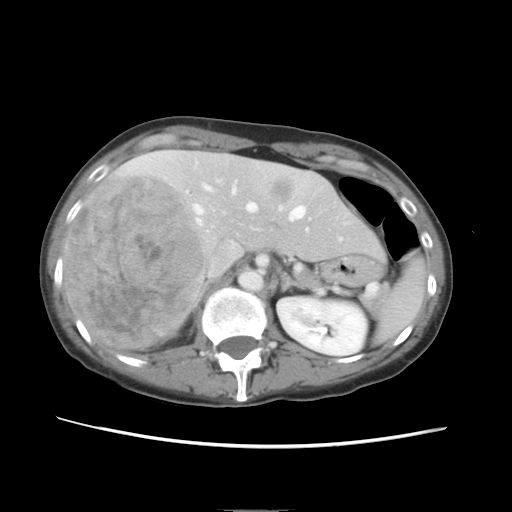
CT
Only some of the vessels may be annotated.
Hepatic vessel: bounding box 232,186,235,192; 306,228,308,230; 280,206,281,208; 290,206,304,219; 204,184,211,190; 194,204,202,223; 247,202,256,210.
Liver tumor: bounding box 268,175,295,203; 215,170,227,180; 64,176,205,349.